512x512. CT. Abdomen. 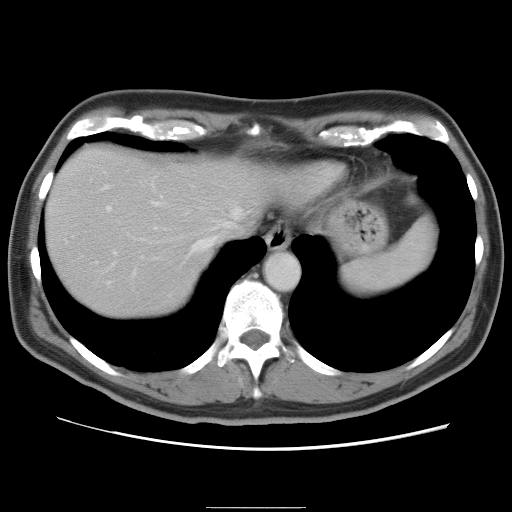 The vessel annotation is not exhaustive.
Hepatic vessel: region(112, 262, 113, 264); region(160, 195, 161, 197); region(154, 257, 156, 258); region(154, 226, 156, 228); region(191, 236, 214, 251); region(107, 281, 109, 283); region(106, 206, 110, 209); region(230, 207, 241, 217); region(188, 252, 190, 255); region(133, 269, 135, 273); region(113, 250, 115, 253); region(214, 221, 229, 227); region(102, 185, 107, 188); region(141, 256, 142, 257); region(152, 201, 159, 204).